CT slice; Field of view 391x391 mm; 512x512 px; Lower abdomen; Slice 114/756

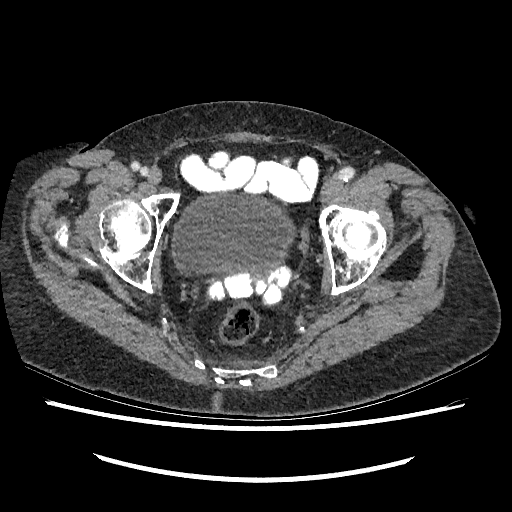
urinary bladder: (173,191,296,275)